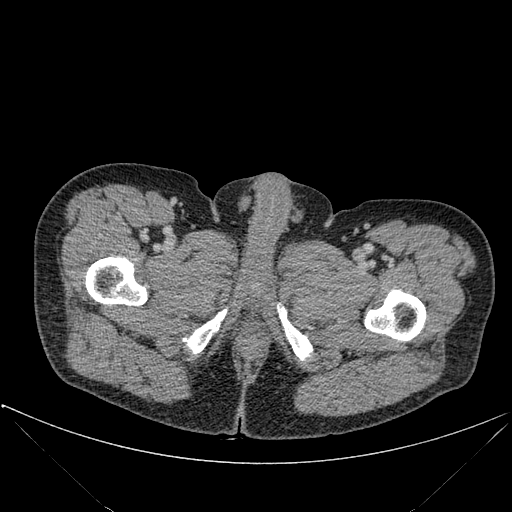 CT slice
Bone at [364, 290, 425, 340], [277, 304, 312, 360], [85, 257, 147, 305], [182, 309, 226, 353].